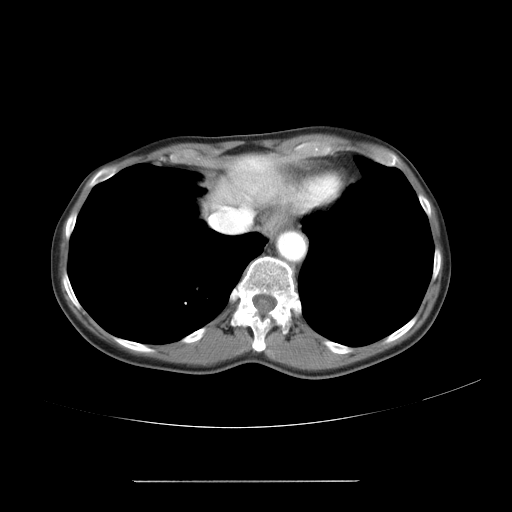

Abdomen; CT slice

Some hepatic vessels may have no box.
Annotated regions:
• hepatic vessel: bbox=[209, 210, 247, 231]